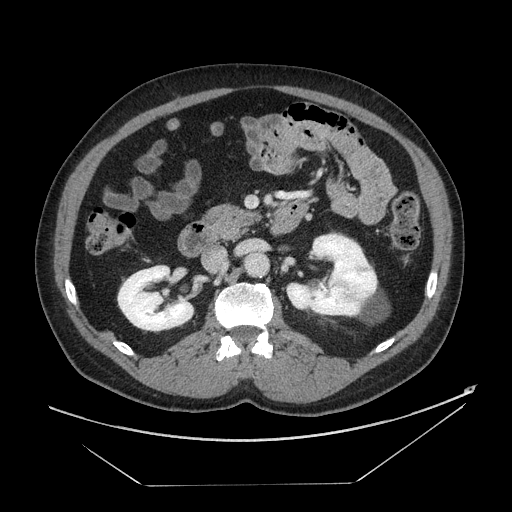 CT scan slice, Abdomen
Annotated regions:
* pancreas: 204:204:259:240